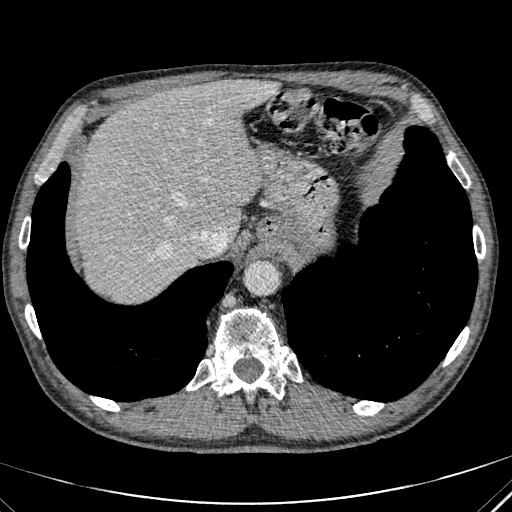
CT slice; Liver

* liver: [77, 80, 279, 302]